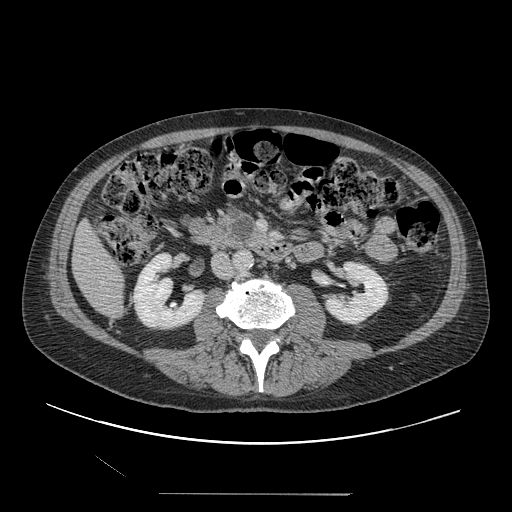
Abdomen. Image size 512x512. CT slice.

Annotated regions:
- pancreas: [210,208,265,249]
- pancreatic tumor: [231,217,253,241]